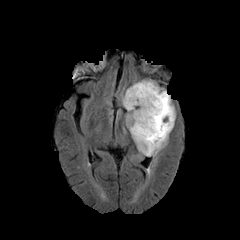
FLAIR MR.
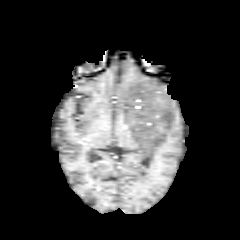
T1-weighted MR.
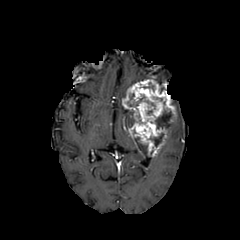
Post-contrast T1-weighted MRI.
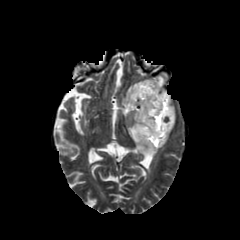
Same slice, T2-weighted MR image.
2 edema regions are located at <box>119,80,143,103</box>, <box>124,109,176,161</box>. The enhancing tumor lies within <box>122,79,175,154</box>. 3 non-enhancing tumor core regions are bounded by <box>154,111,172,129</box>, <box>150,133,163,146</box>, <box>129,94,144,107</box>.